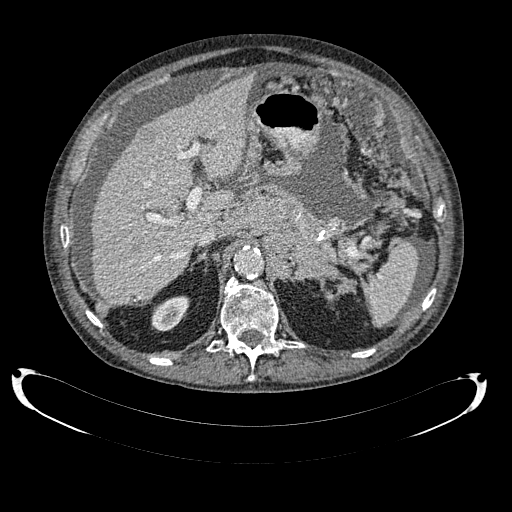

Liver. CT scan slice.
Focal liver lesion: bounding box bbox(133, 242, 140, 252); bbox(136, 125, 154, 144).
Kidney: bounding box bbox(152, 296, 188, 330).
Liver: bounding box bbox(91, 73, 255, 306).